Brain; 240x240 px
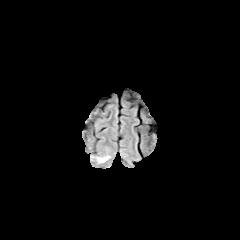
FLAIR MR image.
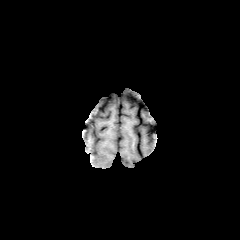
Same slice, T1-weighted MR.
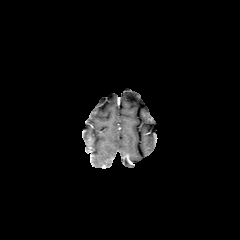
Post-contrast T1-weighted magnetic resonance.
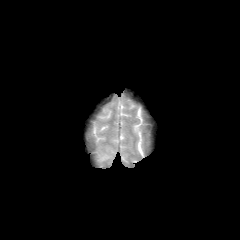
Same slice, T2-weighted magnetic resonance.
The edema lies within l=96, t=155, r=109, b=162.